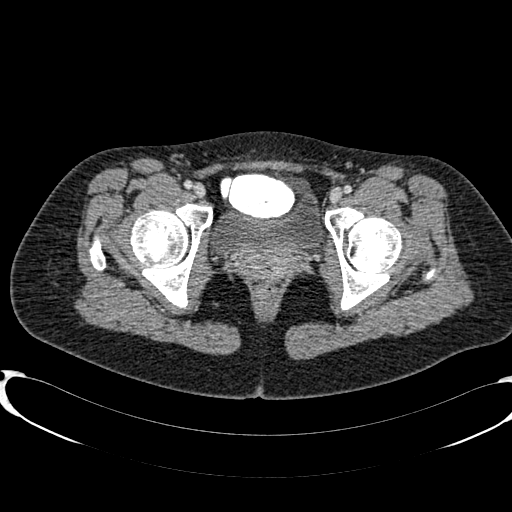
Lower abdomen, 512x512 px, CT image
Urinary bladder: bounding box 217:191:322:256.